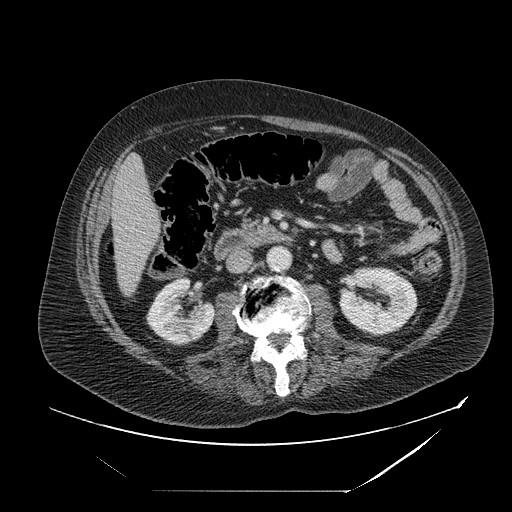

512x512 px. CT image.
<segmentation>
  <pancreas>(239,217,269,235)</pancreas>
</segmentation>